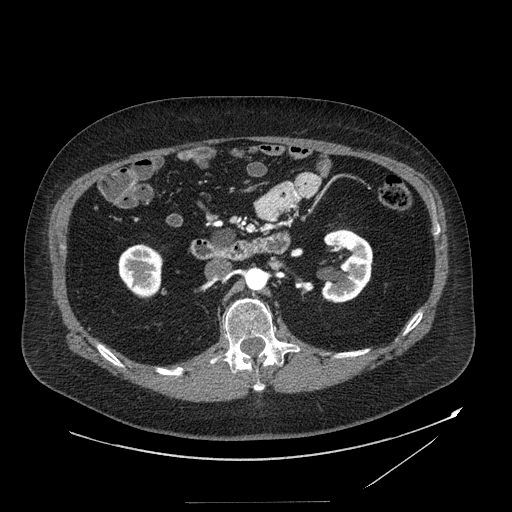 CT; Image size 512x512

The pancreatic tumor lies within [213, 229, 233, 248]. The pancreas is located at [209, 227, 235, 251].